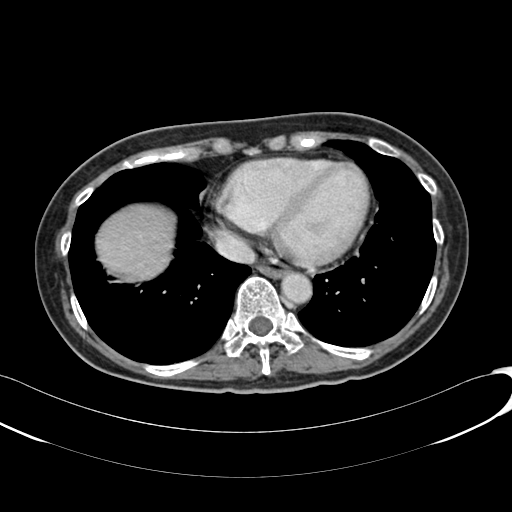
CT scan slice; Abdomen
The liver is located at 97,205,171,278.